Slice 355 of 536 | CT image
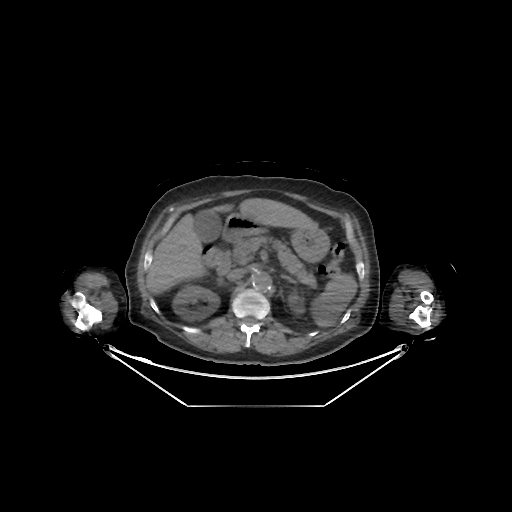
6 bone regions are bounded by 357, 265, 363, 277; 144, 256, 151, 268; 72, 292, 101, 329; 409, 291, 433, 327; 184, 327, 197, 332; 233, 290, 268, 346. 2 liver regions are located at 146, 215, 206, 291; 241, 199, 317, 231. 2 kidney regions appear at 288, 294, 304, 313; 173, 283, 219, 320.